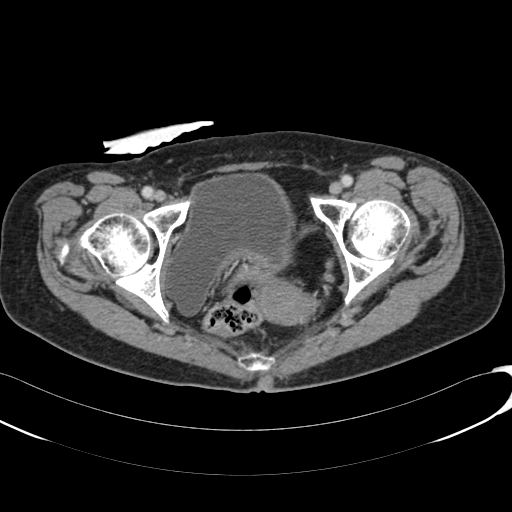 Pelvis | CT scan slice | 512x512

<segmentation>
  <urinary_bladder>rect(164, 173, 293, 315)</urinary_bladder>
</segmentation>